Field of view 32x46 mm; Image size 32x46; MR
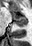
The posterior hippocampus is located at <box>14,20,26,26</box>. The anterior hippocampus appears at <box>12,13,25,19</box>.